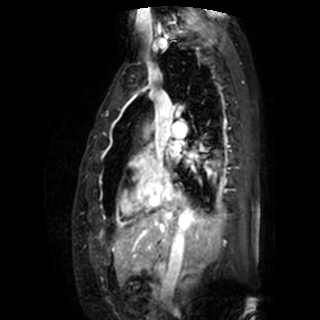

Heart | MR | 320x320
Segmented structures:
- left atrium: (169, 142, 179, 156)